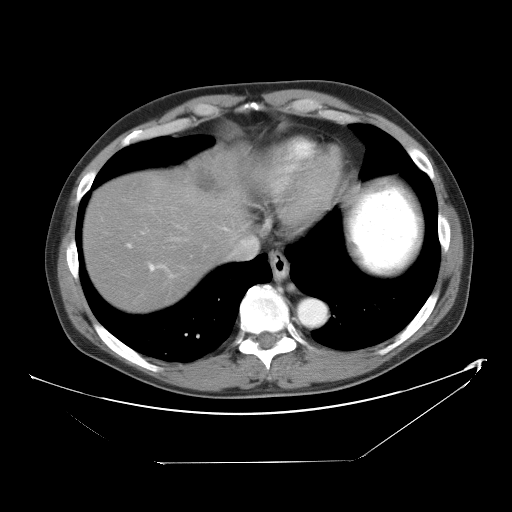
CT image
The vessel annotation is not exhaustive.
Findings:
- liver tumor: <box>192,162,226,194</box>
- hepatic vessel: <box>170,274,173,276</box>, <box>127,244,130,246</box>, <box>222,227,227,230</box>, <box>148,263,151,266</box>, <box>154,265,167,270</box>